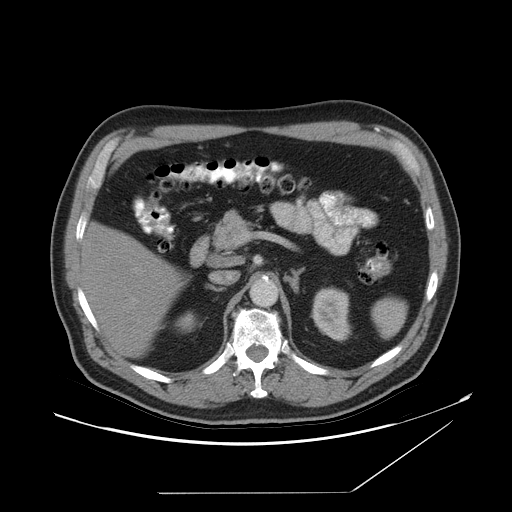

512x512 | CT scan slice
<segmentation>
  <spleen>x1=372 y1=297 x2=406 y2=337</spleen>
</segmentation>